Brain | Slice index 47
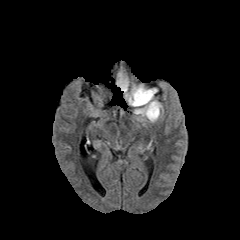
FLAIR MRI.
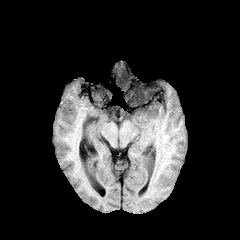
Same slice, T1-weighted MRI.
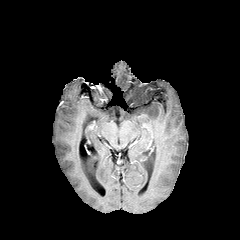
Post-contrast T1-weighted MR.
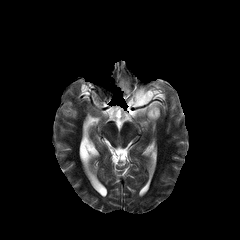
T2-weighted magnetic resonance of the same slice.
<segmentation>
  <non-enhancing_tumor_core>{"x1": 132, "y1": 90, "x2": 151, "y2": 103}</non-enhancing_tumor_core>
  <edema>{"x1": 119, "y1": 78, "x2": 164, "y2": 125}</edema>
</segmentation>